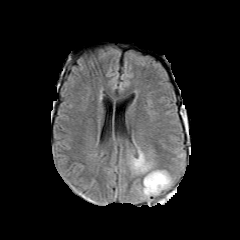
FLAIR MRI.
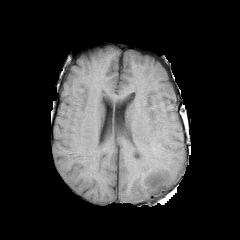
T1-weighted magnetic resonance of the same slice.
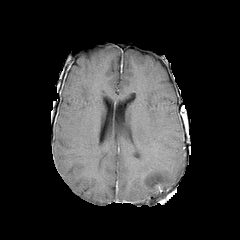
Same slice, post-contrast T1-weighted magnetic resonance.
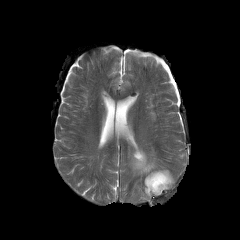
T2-weighted MR.
Head
Segmented structures:
• edema: bbox(130, 147, 174, 199)